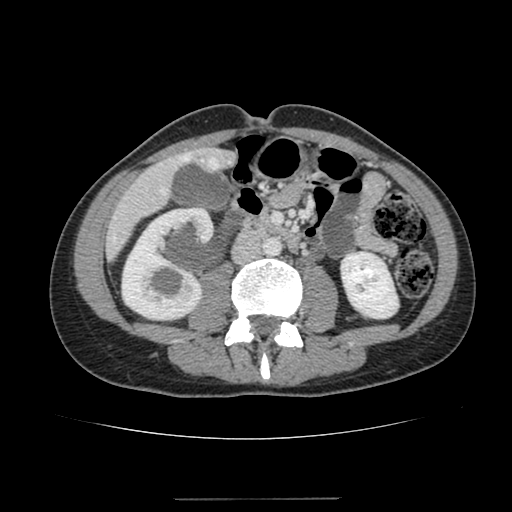

CT. 512x512. Abdomen. The liver lies within 105,148,234,262. 2 kidney regions are located at 341,252,398,318; 122,208,212,319.